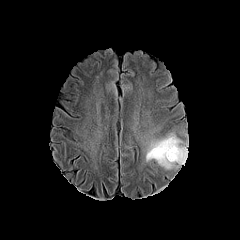
FLAIR magnetic resonance.
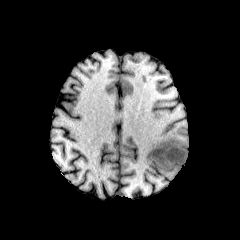
T1-weighted MR of the same slice.
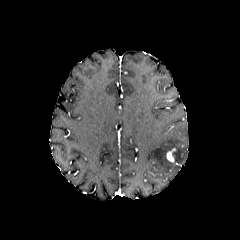
Post-contrast T1-weighted magnetic resonance.
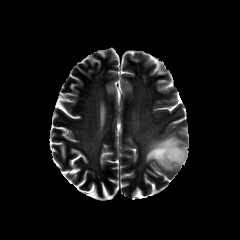
T2-weighted MR.
Edema — (146,136,188,168).